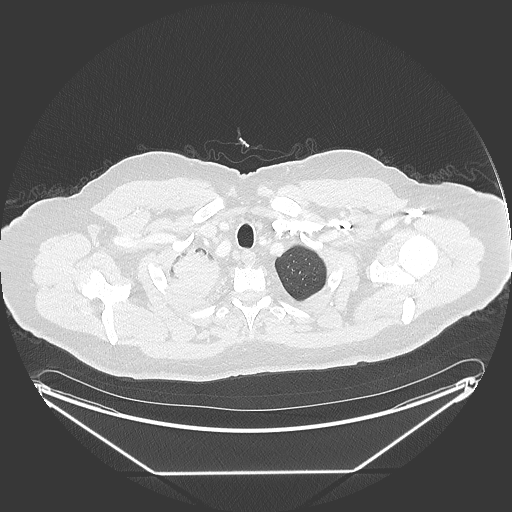

Computed tomography. Lung tumor at 168, 248, 219, 286.